Liver | CT scan slice | Slice index 395
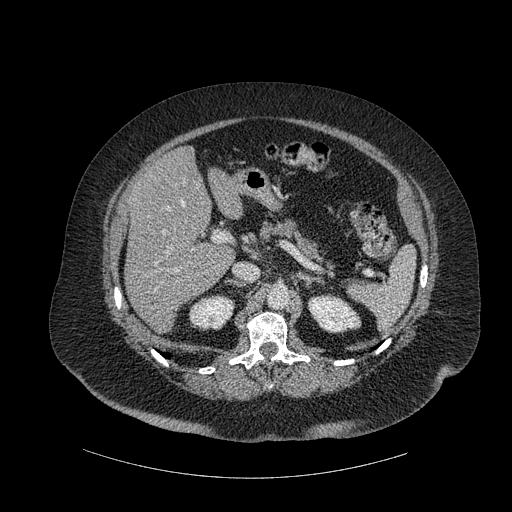
7 bone regions appear at <box>334,359,353,365</box>, <box>229,312,309,368</box>, <box>199,367,214,373</box>, <box>114,287,121,308</box>, <box>376,339,390,353</box>, <box>151,349,168,366</box>, <box>420,265,427,287</box>. 2 liver regions appear at <box>125,145,235,333</box>, <box>208,168,242,216</box>. 2 kidney regions appear at <box>308,296,360,331</box>, <box>190,296,233,328</box>.